240x240
FLAIR magnetic resonance.
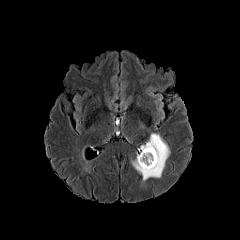
T1-weighted MRI.
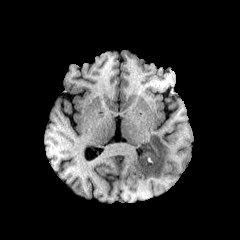
Post-contrast T1-weighted MR.
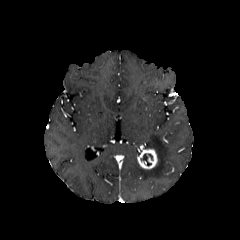
T2-weighted magnetic resonance.
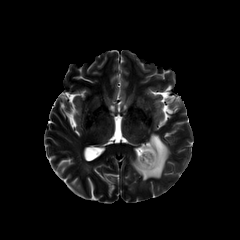
edema: region(132, 133, 169, 180) | enhancing tumor: region(137, 149, 157, 168) | non-enhancing tumor core: region(140, 153, 153, 166)